Slice index 93
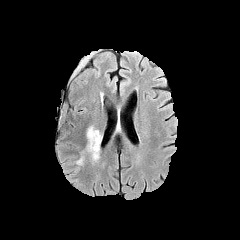
FLAIR magnetic resonance.
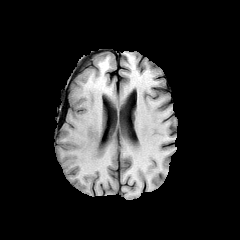
T1-weighted magnetic resonance.
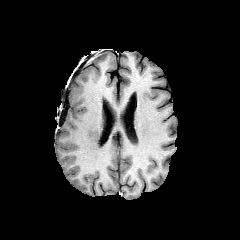
Post-contrast T1-weighted MRI.
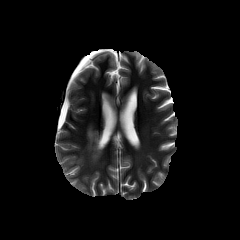
Same slice, T2-weighted MR.
Findings:
* edema: (76, 156, 85, 165), (84, 126, 101, 161)